240x240 | Slice 87/155 | Image width 240 mm
FLAIR MRI.
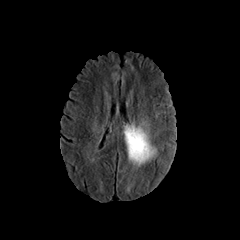
T1-weighted MR image.
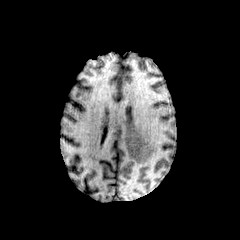
Post-contrast T1-weighted MRI.
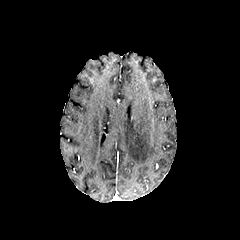
T2-weighted magnetic resonance.
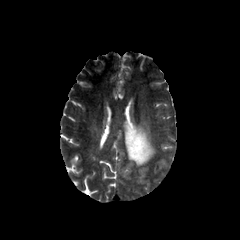
Edema: box(124, 121, 157, 173).